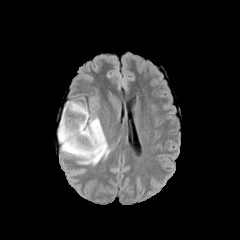
FLAIR MR image.
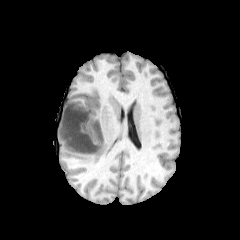
T1-weighted MR image.
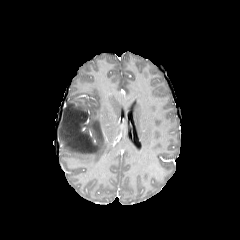
Post-contrast T1-weighted magnetic resonance.
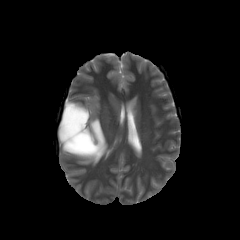
Same slice, T2-weighted MR.
2 edema regions are located at region(60, 101, 111, 164); region(58, 118, 61, 144). The non-enhancing tumor core is at region(60, 102, 100, 156).